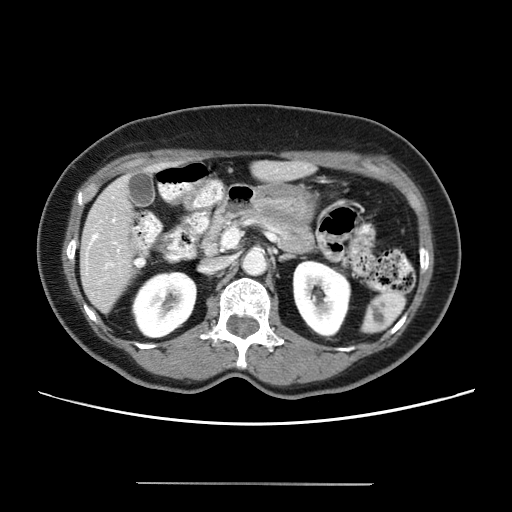

CT, Liver

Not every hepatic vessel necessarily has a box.
{"hepatic_vessel": ["box=[93, 236, 95, 237]"]}